CT slice. 512x512 px.

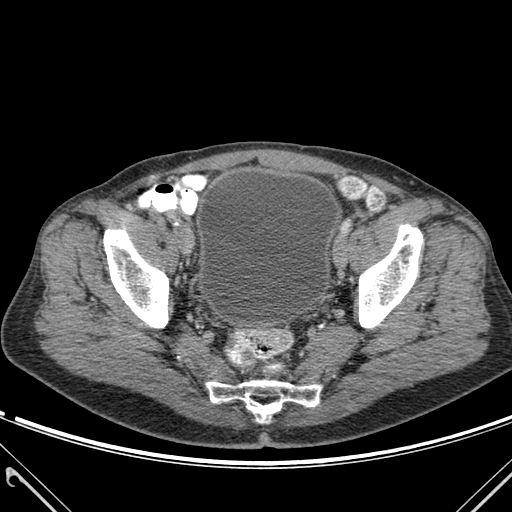 * bone: rect(206, 380, 320, 422); rect(103, 229, 168, 327); rect(359, 224, 422, 327)
* urinary bladder: rect(200, 172, 336, 322)